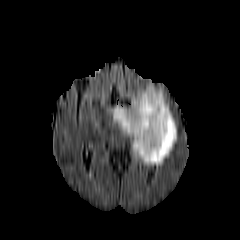
FLAIR MR image.
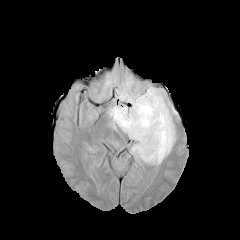
Same slice, T1-weighted magnetic resonance.
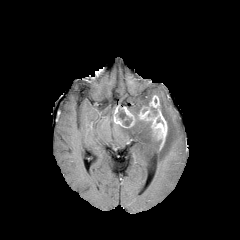
Post-contrast T1-weighted MR image.
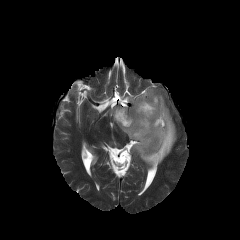
Same slice, T2-weighted magnetic resonance.
Head
2 enhancing tumor regions are located at box=[138, 95, 167, 149]; box=[114, 106, 134, 127]. The edema is at box=[118, 85, 176, 165]. The non-enhancing tumor core lies within box=[116, 107, 131, 126].